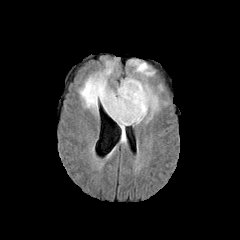
FLAIR MR image.
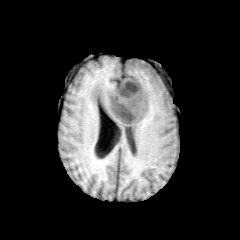
T1-weighted MR of the same slice.
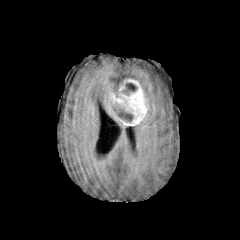
Same slice, post-contrast T1-weighted MR image.
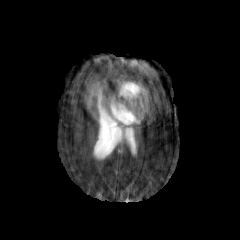
T2-weighted MR image.
Brain.
The enhancing tumor is bounded by x1=108, y1=78, x2=148, y2=126. 2 edema regions are bounded by x1=79, y1=60, x2=126, y2=144; x1=120, y1=59, x2=158, y2=119. 2 non-enhancing tumor core regions are located at x1=122, y1=83, x2=137, y2=95; x1=112, y1=106, x2=133, y2=122.